Image size 240x240, Slice 87 of 155, Brain
FLAIR MR image.
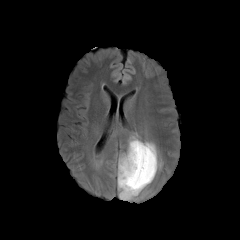
T1-weighted MR.
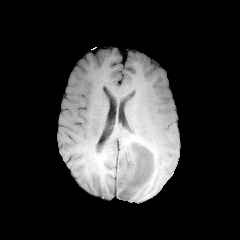
Post-contrast T1-weighted MRI.
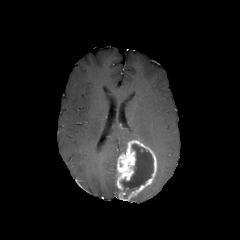
T2-weighted MR image.
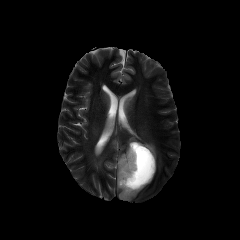
Findings:
• enhancing tumor: [117, 140, 156, 200]
• edema: [127, 132, 161, 169]
• non-enhancing tumor core: [122, 144, 153, 191]